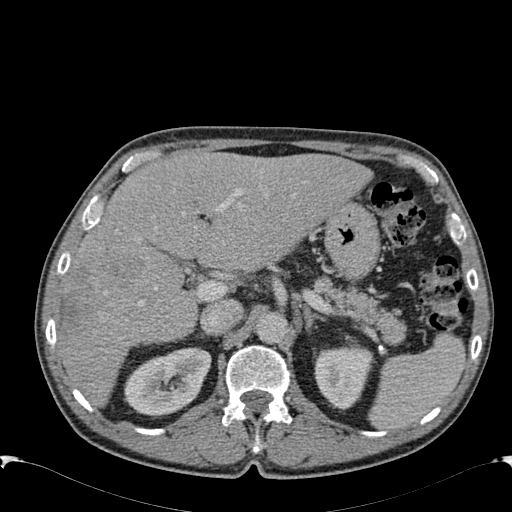 Image size 512x512; CT slice

Annotated regions:
• liver: region(55, 151, 372, 405)
• kidney: region(125, 348, 210, 415); region(315, 348, 371, 408)
• hepatic lesion: region(62, 267, 99, 337)